FLAIR magnetic resonance.
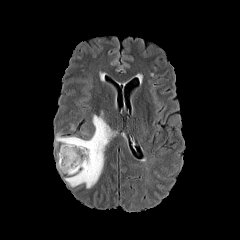
T1-weighted magnetic resonance.
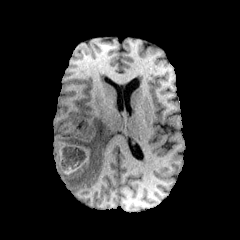
Post-contrast T1-weighted MRI.
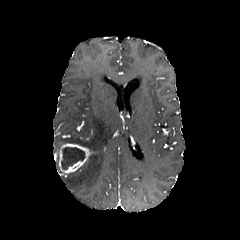
T2-weighted magnetic resonance.
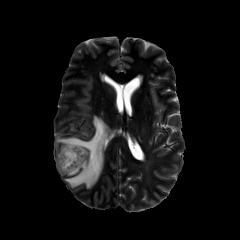
Image size 240x240. Head.
enhancing tumor: box=[58, 143, 90, 173] | edema: box=[55, 114, 114, 188] | non-enhancing tumor core: box=[61, 147, 85, 170]; box=[56, 151, 63, 173]